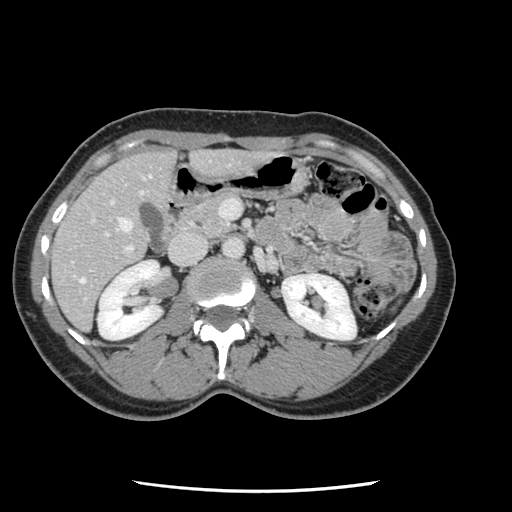
CT. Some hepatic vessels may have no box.
Segmented structures:
• hepatic vessel: {"x1": 126, "y1": 246, "x2": 131, "y2": 250}, {"x1": 140, "y1": 192, "x2": 141, "y2": 193}, {"x1": 80, "y1": 278, "x2": 84, "y2": 281}, {"x1": 110, "y1": 201, "x2": 112, "y2": 203}, {"x1": 143, "y1": 175, "x2": 150, "y2": 178}, {"x1": 119, "y1": 217, "x2": 131, "y2": 230}